Slice 40/89 | Abdomen | Computed tomography
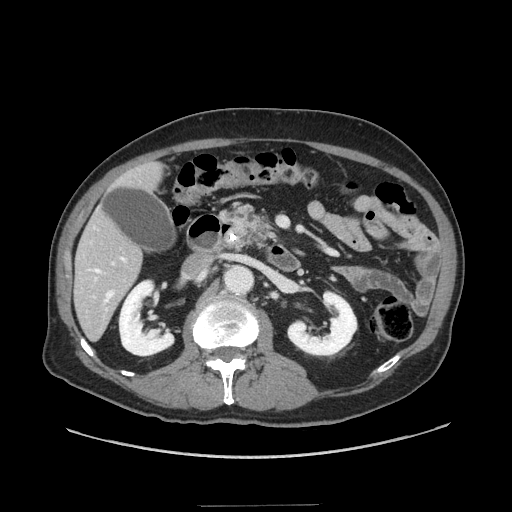 Pancreatic tumor = region(234, 221, 254, 236).
Pancreas = region(232, 206, 270, 238).